Field of view 240 mm wide, 1.00 mm slice spacing | Brain
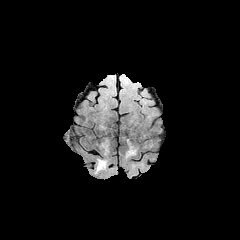
FLAIR MRI.
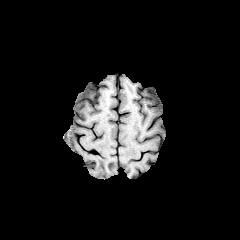
Same slice, T1-weighted MR.
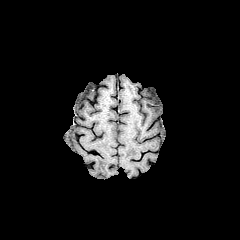
Post-contrast T1-weighted magnetic resonance of the same slice.
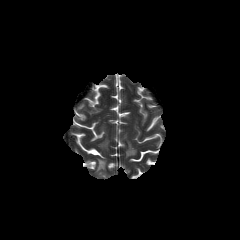
Same slice, T2-weighted magnetic resonance.
The edema lies within left=96, top=159, right=105, bottom=173.